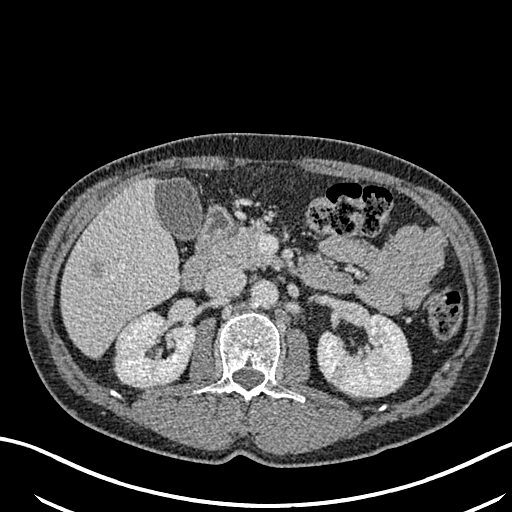
CT.
The liver is bounded by box=[63, 178, 179, 356]. 2 kidney regions are bounded by box=[116, 313, 194, 387]; box=[318, 308, 410, 396]. The focal liver lesion is located at box=[89, 259, 104, 278].